Field of view 386x386 mm. CT slice. Slice 126 of 245. Image size 512x512. Abdomen.

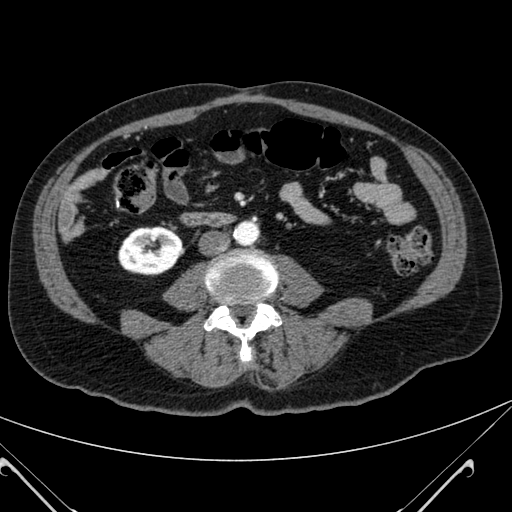 Annotated regions:
* kidney: rect(119, 227, 181, 273)